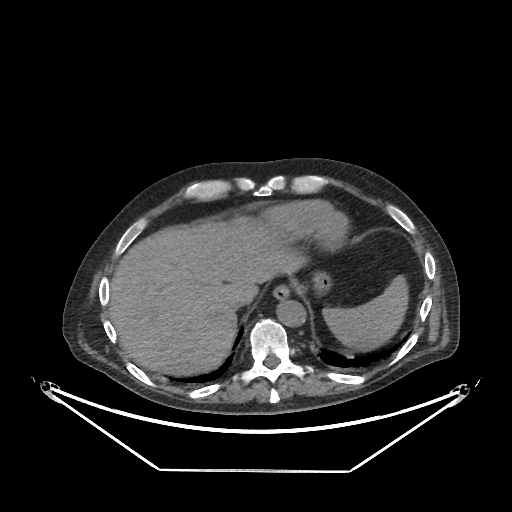
Liver | Computed tomography
Annotated regions:
• liver: bbox=[104, 217, 287, 375]